Image size 240x240.
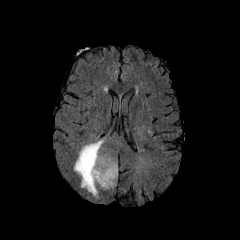
FLAIR MR.
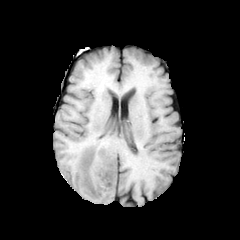
T1-weighted MR image of the same slice.
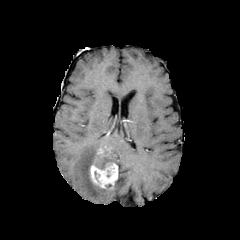
Post-contrast T1-weighted MR image.
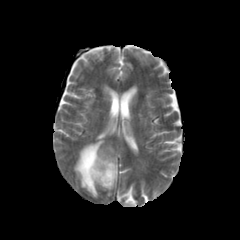
T2-weighted MR of the same slice.
Segmented structures:
• enhancing tumor: region(89, 158, 117, 188)
• edema: region(74, 139, 111, 196)